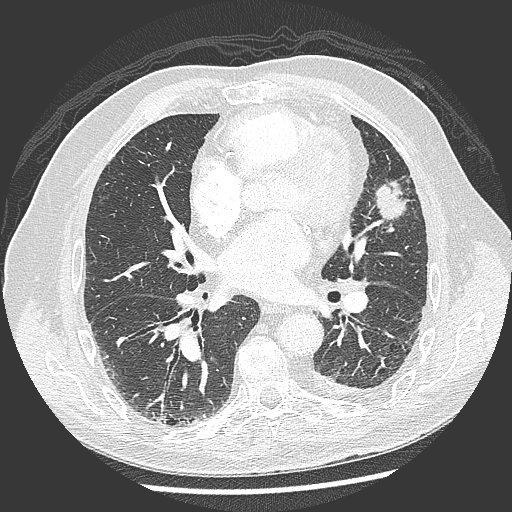
Lung. 512x512. CT image.

The lung tumor lies within (377,179,408,218).